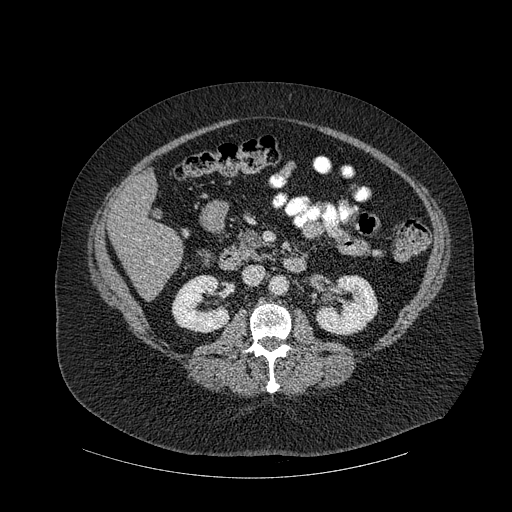

512x512 | CT

The liver is located at (108,173,184,296). 2 kidney regions appear at (172,275,228,332), (317,276,377,334). 2 bone regions are located at (245,304,290,392), (357,188,367,199).